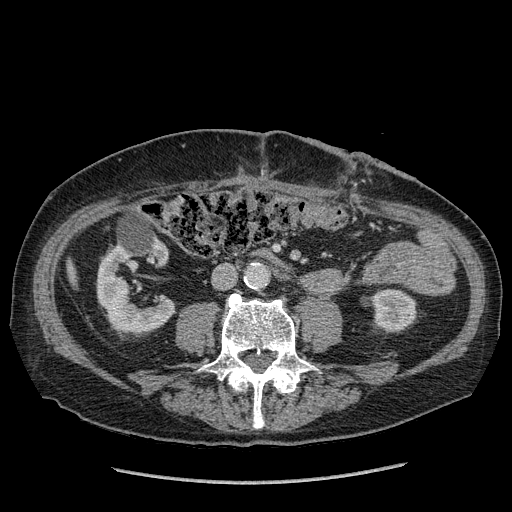

Liver, CT, 512x512

{
  "kidney": [
    "rect(97, 245, 173, 332)",
    "rect(152, 240, 167, 265)",
    "rect(371, 289, 416, 331)"
  ],
  "liver": [
    "rect(67, 259, 75, 286)"
  ]
}